CT. Slice 31 of 111.
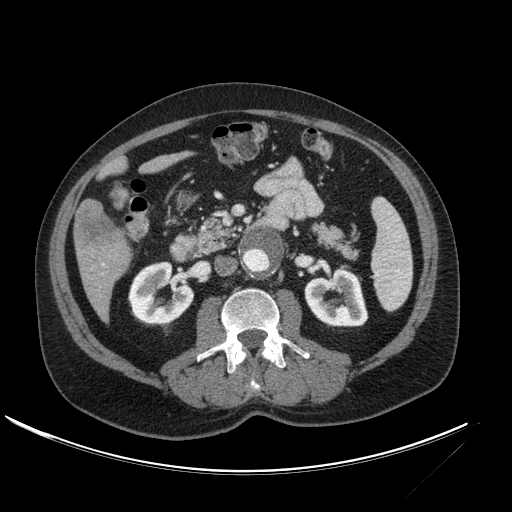

focal liver lesion: (x1=74, y1=199, x2=124, y2=251) | kidney: (x1=129, y1=263, x2=192, y2=322), (x1=305, y1=270, x2=366, y2=325) | liver: (x1=139, y1=151, x2=194, y2=174), (x1=75, y1=235, x2=133, y2=322), (x1=95, y1=156, x2=130, y2=182)